Field of view 240 mm wide, 1.00 mm slice spacing
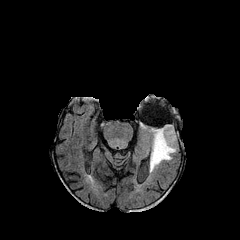
FLAIR MR.
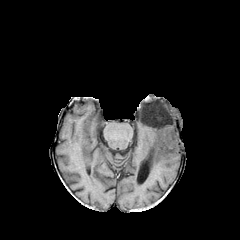
Same slice, T1-weighted MRI.
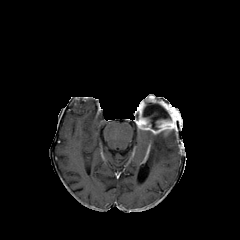
Post-contrast T1-weighted magnetic resonance.
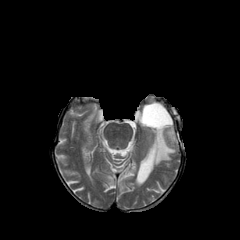
T2-weighted MR image of the same slice.
<segmentation>
  <edema>(x1=144, y1=131, x2=178, y2=173)</edema>
  <enhancing_tumor>(x1=139, y1=122, x2=173, y2=133)</enhancing_tumor>
  <non-enhancing_tumor_core>(x1=134, y1=96, x2=180, y2=139)</non-enhancing_tumor_core>
</segmentation>